512x512 px | CT

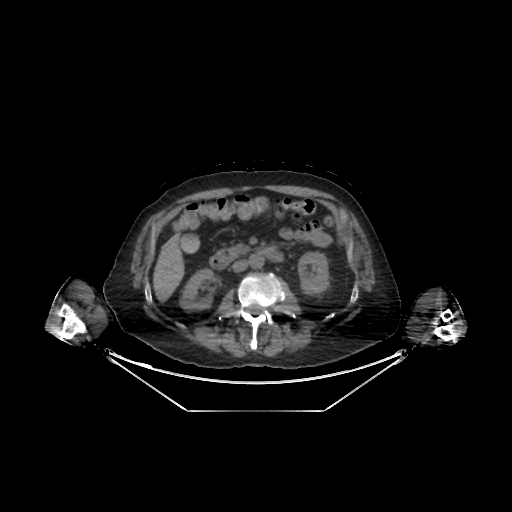 Kidney = [297, 252, 333, 301], [178, 266, 219, 311].
Liver = [153, 233, 199, 300].